CT image, Slice index 30
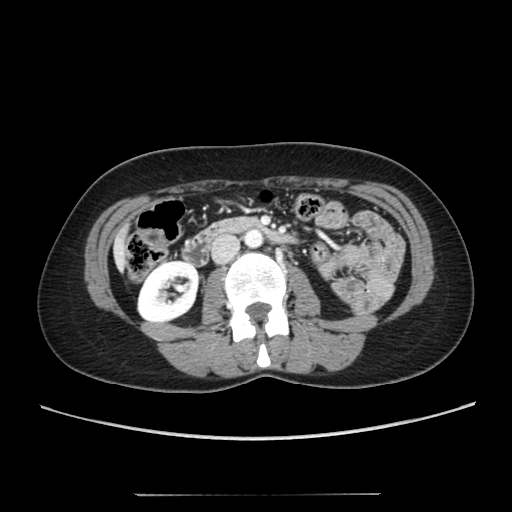 Liver — l=112, t=222, r=128, b=273.
Kidney — l=138, t=262, r=197, b=321.